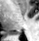 39x41. Medial temporal lobe. MRI. Posterior hippocampus: bounding box {"x1": 14, "y1": 33, "x2": 20, "y2": 34}.